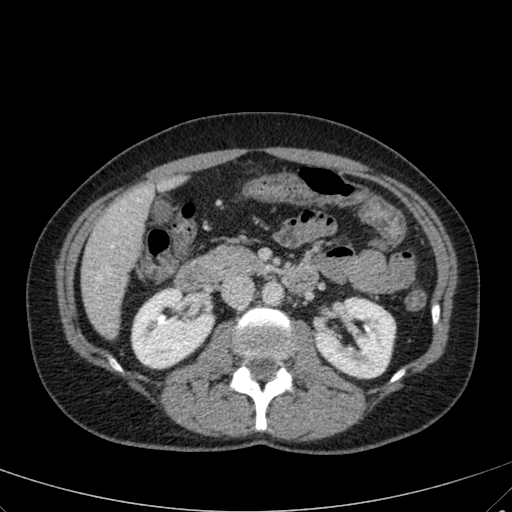
CT
kidney:
  - rect(316, 298, 395, 377)
  - rect(132, 289, 212, 367)
liver:
  - rect(81, 177, 176, 338)